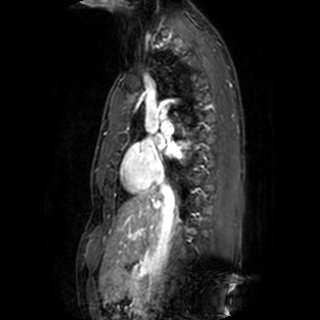 Cardiac. MRI.

Annotated regions:
- left atrium: <bbox>167, 145, 180, 156</bbox>, <bbox>155, 136, 164, 148</bbox>